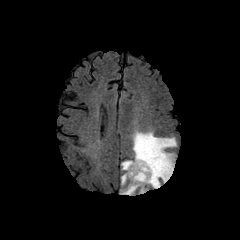
FLAIR MRI.
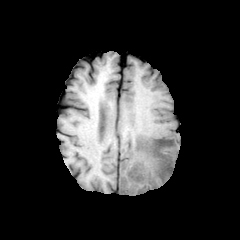
T1-weighted MR.
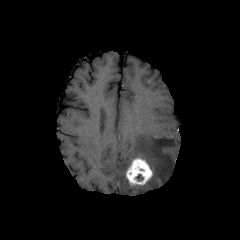
Same slice, post-contrast T1-weighted MRI.
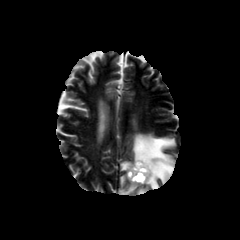
Same slice, T2-weighted MRI.
Head
2 edema regions are bounded by (119, 131, 177, 195), (120, 160, 132, 170). The enhancing tumor is bounded by (125, 156, 153, 188).